Computed tomography, Liver
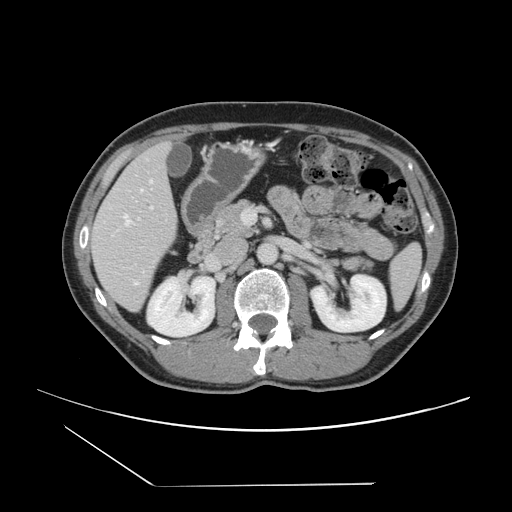

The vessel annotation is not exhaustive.
Findings:
- hepatic vessel: x1=133, y1=280, x2=135, y2=282; x1=130, y1=223, x2=134, y2=224